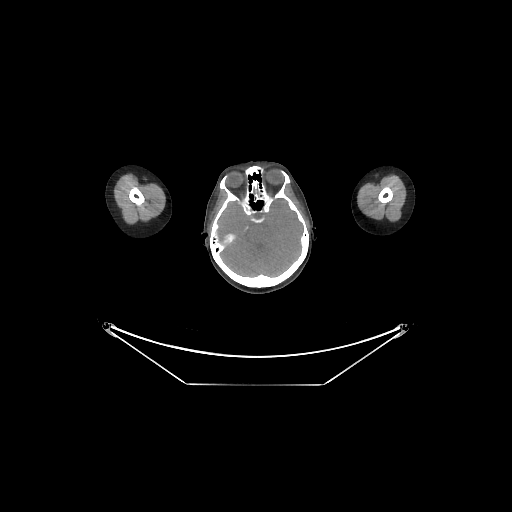
Head. CT scan slice.
<segmentation>
  <brain>217,198,303,275</brain>
</segmentation>